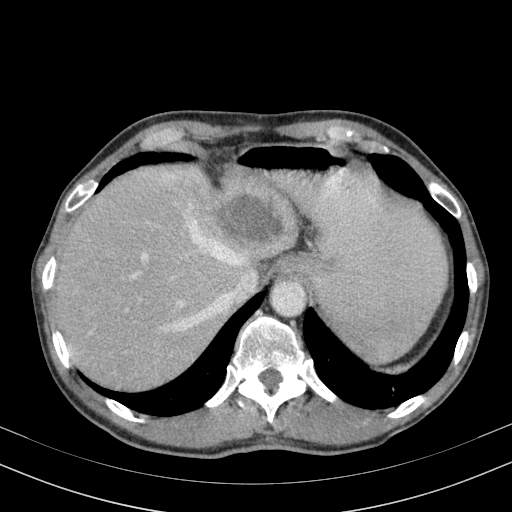

CT. {"liver": ["box=[57, 163, 297, 392]"], "focal_liver_lesion": ["box=[215, 196, 282, 242]"]}